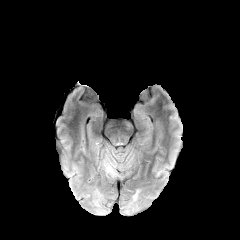
FLAIR MR image.
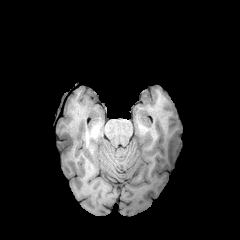
T1-weighted MR of the same slice.
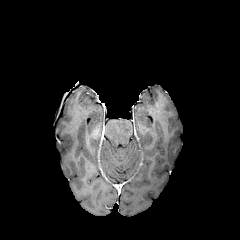
Post-contrast T1-weighted MR image.
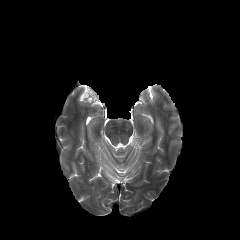
Same slice, T2-weighted MR.
Brain
The edema is located at <box>102,162,114,177</box>.